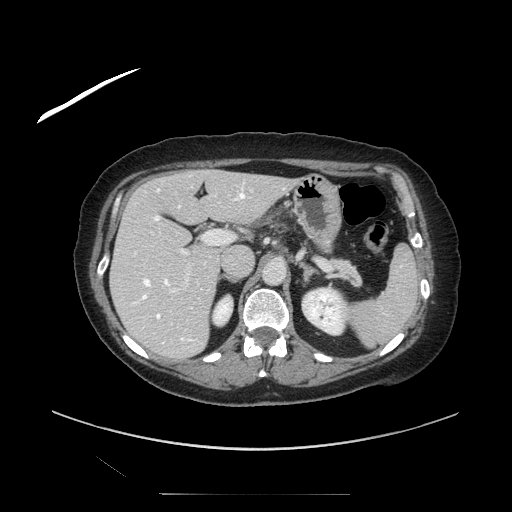 CT scan slice

The pancreas is at x1=331 y1=257 x2=360 y2=285.